CT slice
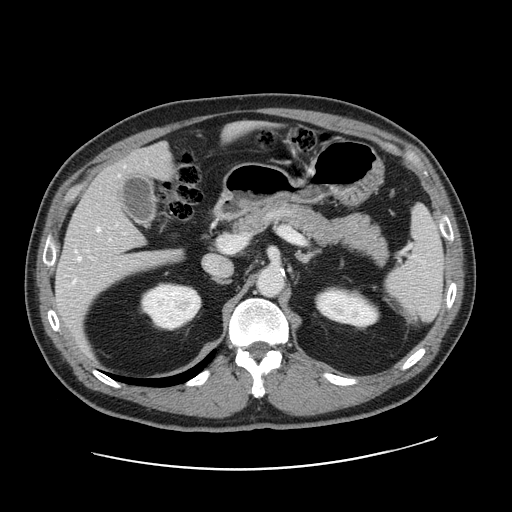 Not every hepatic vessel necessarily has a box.
Hepatic vessel = left=159, top=144, right=165, bottom=146; left=69, top=278, right=76, bottom=285; left=97, top=227, right=99, bottom=230; left=80, top=342, right=86, bottom=350; left=134, top=234, right=141, bottom=244; left=90, top=256, right=94, bottom=258; left=125, top=251, right=177, bottom=262; left=77, top=255, right=81, bottom=259; left=76, top=333, right=77, bottom=338; left=228, top=122, right=254, bottom=129; left=117, top=174, right=119, bottom=176; left=75, top=249, right=77, bottom=252.